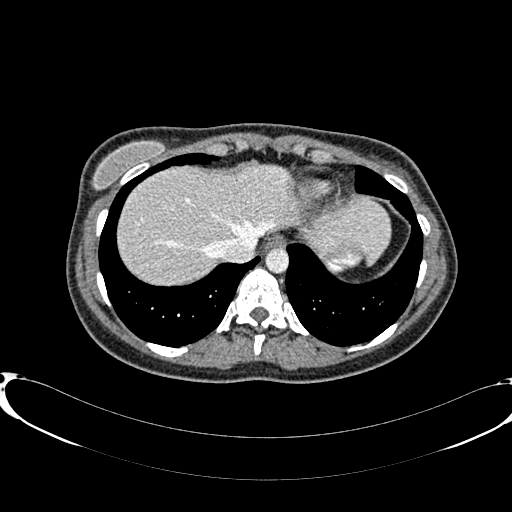 512x512 px | Computed tomography
{
  "liver": [
    "[304,199,390,263]",
    "[118,165,297,283]"
  ]
}